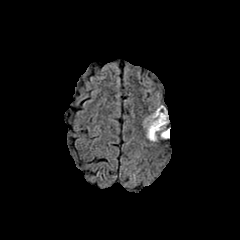
FLAIR MRI.
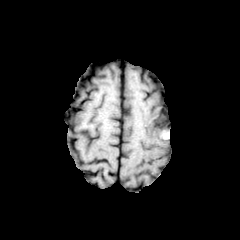
T1-weighted MR of the same slice.
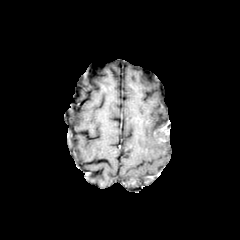
Post-contrast T1-weighted magnetic resonance.
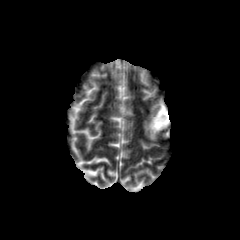
T2-weighted MR.
Brain.
<segmentation>
  <non-enhancing_tumor_core>154:109:168:134</non-enhancing_tumor_core>
  <edema>144:105:169:141</edema>
</segmentation>